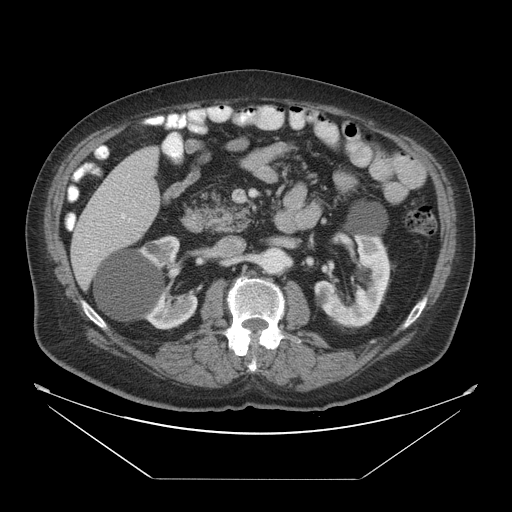 Image size 512x512; Liver; CT

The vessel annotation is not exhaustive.
Hepatic vessel = left=122, top=214, right=124, bottom=217.